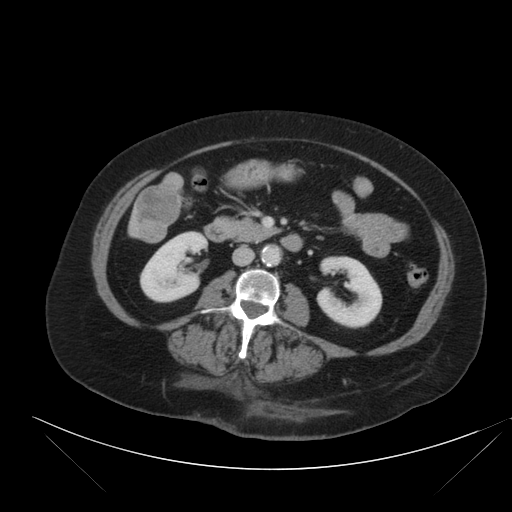 CT scan slice, 512x512, Abdomen
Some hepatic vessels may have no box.
liver tumor: {"x1": 135, "y1": 184, "x2": 181, "y2": 242}